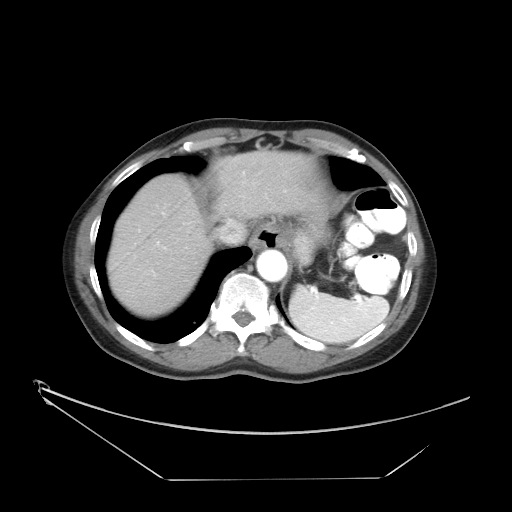 CT slice | Liver
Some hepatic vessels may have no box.
Annotated regions:
• hepatic vessel: region(157, 242, 158, 243)